240x240 px. Head. Field of view 240 mm wide, 1.00 mm slice spacing.
FLAIR MR.
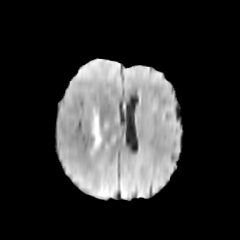
T1-weighted MR.
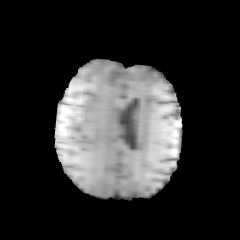
Post-contrast T1-weighted MR image.
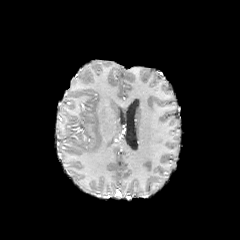
T2-weighted MR.
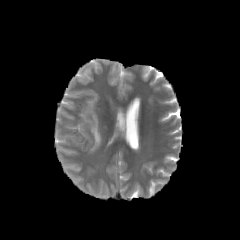
edema: bbox=[89, 112, 102, 154]